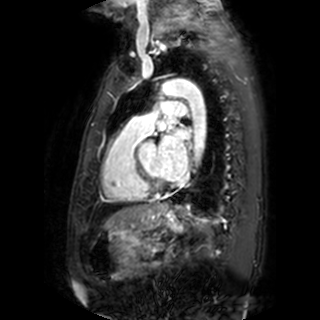

Cardiac. MR image.

Segmented structures:
- left atrium: [166, 116, 175, 124], [156, 130, 189, 180]